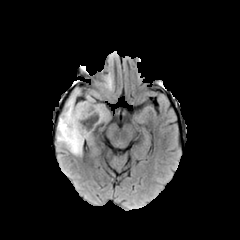
FLAIR magnetic resonance.
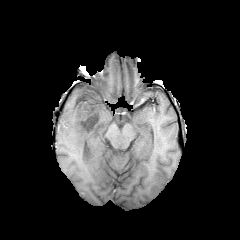
Same slice, T1-weighted MR image.
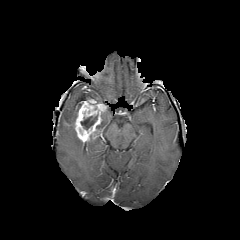
Post-contrast T1-weighted magnetic resonance of the same slice.
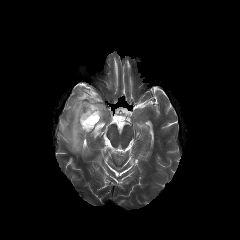
T2-weighted MR image.
Image size 240x240 | Brain
{
  "non-enhancing_tumor_core": [
    "80, 114, 99, 131",
    "74, 91, 99, 121"
  ],
  "edema": [
    "101, 109, 109, 124",
    "57, 88, 83, 154"
  ],
  "enhancing_tumor": [
    "74, 97, 105, 142"
  ]
}